FLAIR MR image.
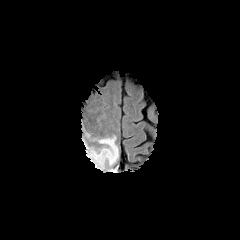
T1-weighted magnetic resonance.
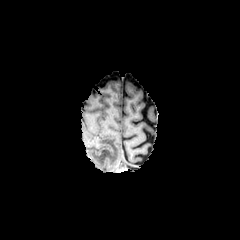
Post-contrast T1-weighted MRI.
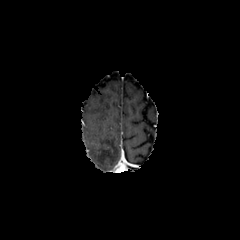
T2-weighted MRI.
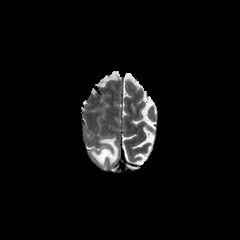
Head | Image size 240x240
The edema appears at x1=98 y1=138 x2=118 y2=164.